Slice index 115; 240x240; Head
FLAIR MR image.
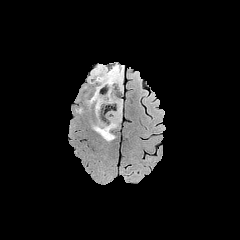
T1-weighted magnetic resonance.
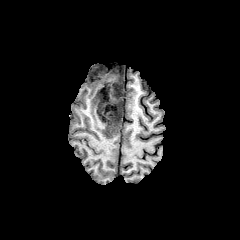
Post-contrast T1-weighted MRI.
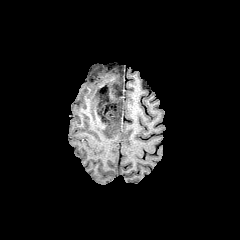
T2-weighted magnetic resonance.
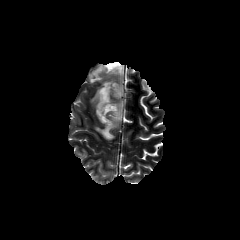
Findings:
- edema: bbox=[101, 122, 119, 139]; bbox=[116, 68, 123, 83]; bbox=[87, 66, 109, 116]; bbox=[104, 82, 122, 109]; bbox=[100, 110, 113, 125]
- non-enhancing tumor core: bbox=[96, 94, 111, 111]; bbox=[96, 110, 121, 133]; bbox=[96, 65, 121, 93]